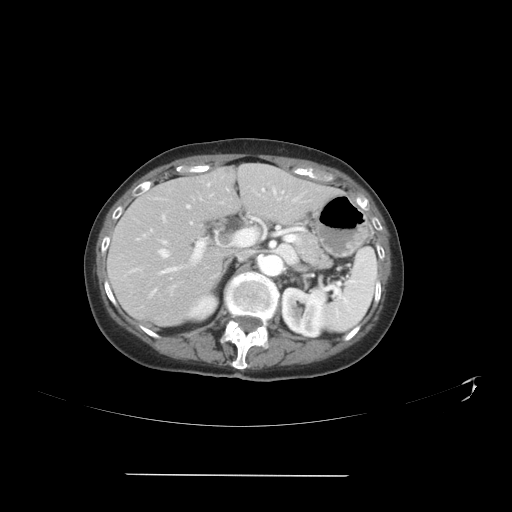 Abdomen | CT image
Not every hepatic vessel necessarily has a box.
Hepatic vessel = 186,205,189,208; 192,250,202,264; 150,229,152,231; 294,198,298,200; 159,267,178,274; 143,234,145,236; 272,188,275,193; 161,240,166,243; 190,222,192,223; 207,183,209,185; 278,198,280,200; 281,191,283,193; 162,215,165,220; 262,188,264,191; 159,249,167,257.